MR image; Hippocampus; 36x53 px 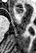 The anterior hippocampus appears at region(15, 7, 22, 13).